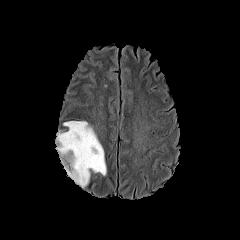
FLAIR MRI.
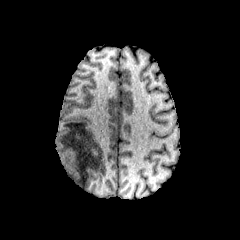
Same slice, T1-weighted MR image.
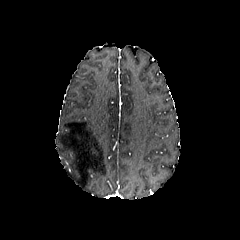
Same slice, post-contrast T1-weighted MRI.
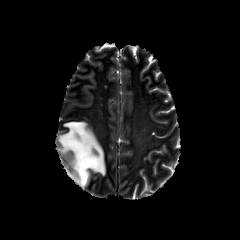
Same slice, T2-weighted MR image.
Edema — (54,121,107,189).